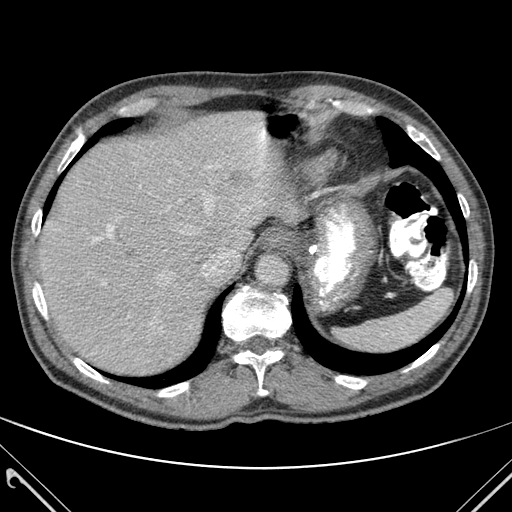
Computed tomography.
liver:
  - rect(39, 111, 302, 376)
lung:
  - rect(44, 183, 59, 214)
  - rect(291, 285, 456, 374)
  - rect(118, 287, 230, 388)
  - rect(376, 117, 467, 258)
  - rect(78, 118, 131, 157)
hepatic_lesion:
  - rect(230, 170, 246, 186)
bone:
  - rect(404, 344, 438, 371)
  - rect(32, 210, 41, 235)
  - rect(33, 283, 47, 318)
  - rect(335, 376, 365, 388)
  - rect(223, 286, 291, 340)
  - rect(468, 261, 477, 291)
  - rect(58, 134, 83, 171)
  - rect(158, 383, 188, 396)
  - rect(74, 358, 106, 382)
  - rect(458, 194, 469, 216)
  - rect(234, 349, 282, 395)
  - rect(408, 127, 439, 159)